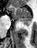 37x48, MR image
The anterior hippocampus is bounded by [x1=8, y1=6, x2=31, y2=20].